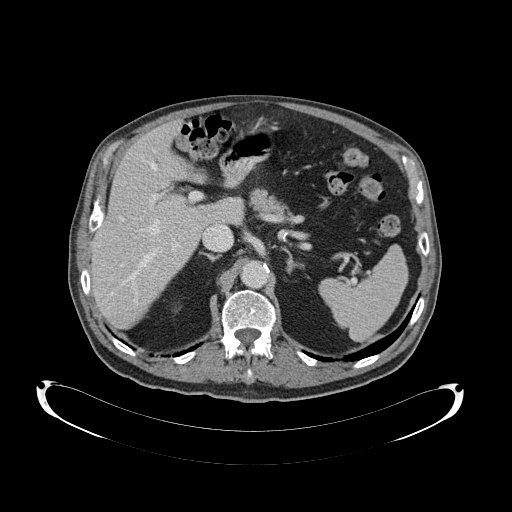
CT scan slice

• pancreas: [248,188,292,219]